Liver; Computed tomography

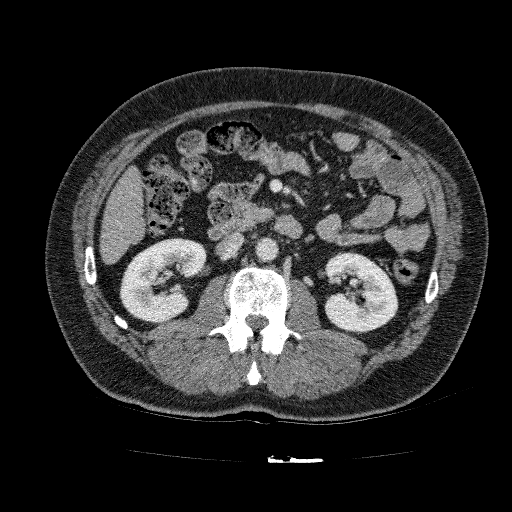 The liver is at 101, 166, 145, 263. 2 kidney regions are bounded by 325, 253, 397, 331; 121, 239, 205, 321.